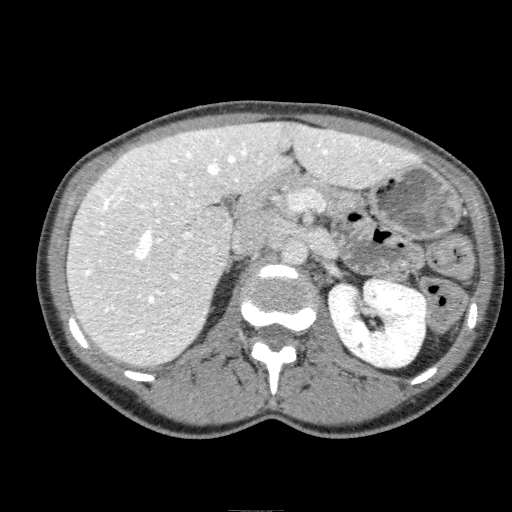

Abdomen; Computed tomography; 512x512
Annotated regions:
* kidney: [329,280,425,366]
* liver: [67,121,419,365]
* hepatic lesion: [200,205,228,229], [281,122,296,137]